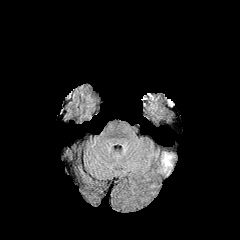
FLAIR MR image.
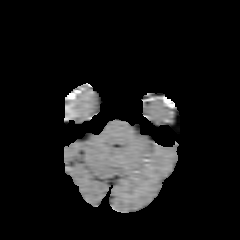
T1-weighted MRI of the same slice.
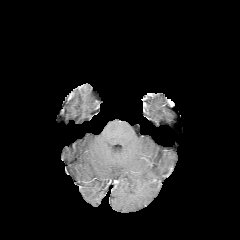
Post-contrast T1-weighted MR.
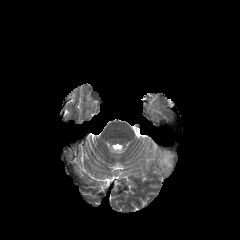
T2-weighted MRI.
Brain
edema: (left=161, top=152, right=175, bottom=176), (left=148, top=101, right=157, bottom=114)